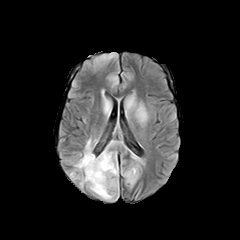
FLAIR MR image.
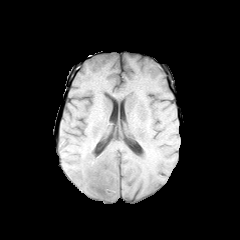
Same slice, T1-weighted MR.
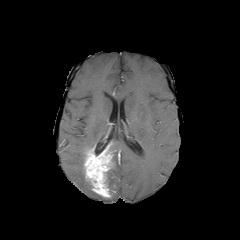
Same slice, post-contrast T1-weighted MR image.
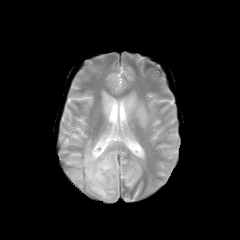
T2-weighted MR of the same slice.
Head
Findings:
* edema: <bbox>138, 106, 147, 122</bbox>, <bbox>104, 100, 110, 111</bbox>, <bbox>109, 151, 118, 193</bbox>, <bbox>69, 139, 94, 191</bbox>, <bbox>126, 96, 135, 111</bbox>, <bbox>96, 192, 115, 201</bbox>, <bbox>110, 140, 122, 151</bbox>
* non-enhancing tumor core: <bbox>106, 151, 115, 194</bbox>
* enhancing tumor: <bbox>84, 144, 113, 197</bbox>